FLAIR magnetic resonance.
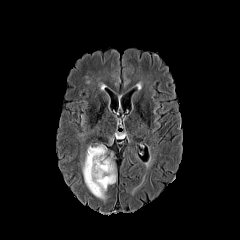
T1-weighted MR.
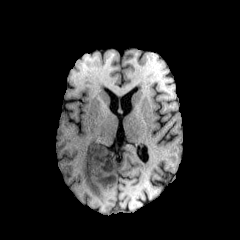
Post-contrast T1-weighted magnetic resonance.
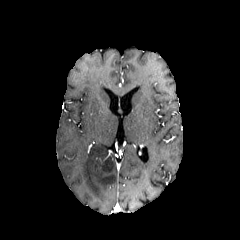
T2-weighted magnetic resonance.
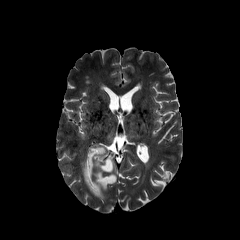
Brain.
non-enhancing_tumor_core:
  - (x1=92, y1=153, x2=110, y2=171)
edema:
  - (x1=80, y1=143, x2=116, y2=200)